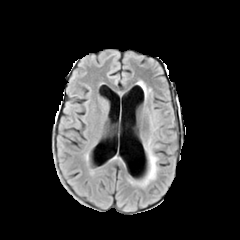
FLAIR MR image.
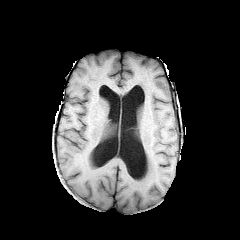
T1-weighted MR of the same slice.
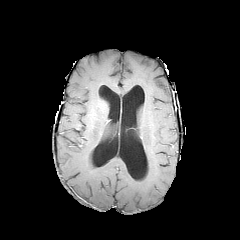
Post-contrast T1-weighted magnetic resonance.
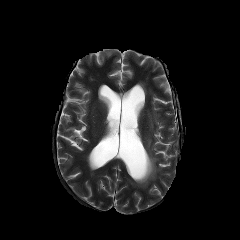
T2-weighted magnetic resonance.
<segmentation>
  <edema><box>137,138,159,186</box></edema>
</segmentation>